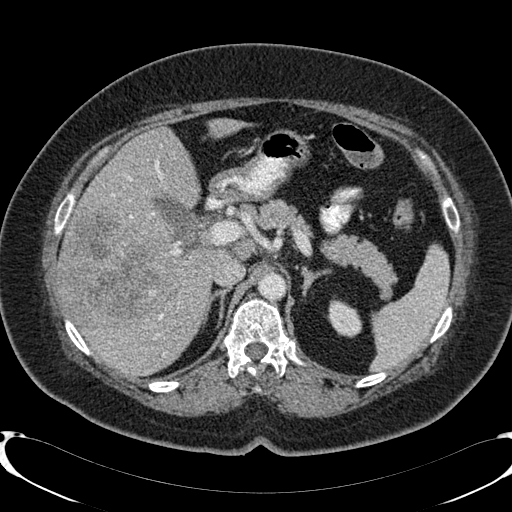
CT, Abdomen, 512x512

Kidney — (329, 301, 360, 333).
Liver — (63, 127, 229, 374), (211, 119, 239, 133).
Hepatic lesion — (57, 212, 175, 329).